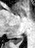

Image size 35x48; MR
The posterior hippocampus appears at 13:35:24:42.